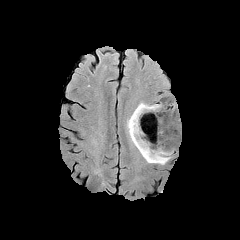
FLAIR magnetic resonance.
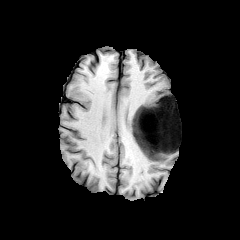
Same slice, T1-weighted MR.
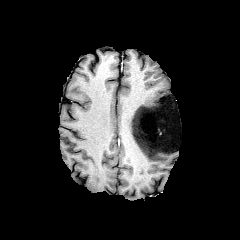
Post-contrast T1-weighted magnetic resonance of the same slice.
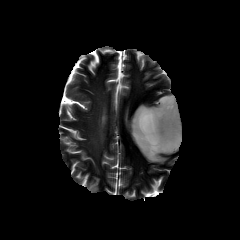
T2-weighted MR of the same slice.
Brain
The non-enhancing tumor core is bounded by {"x1": 132, "y1": 102, "x2": 178, "y2": 157}. 2 edema regions appear at {"x1": 138, "y1": 110, "x2": 153, "y2": 143}, {"x1": 126, "y1": 99, "x2": 175, "y2": 164}.